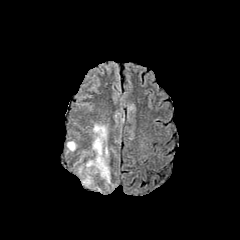
FLAIR magnetic resonance.
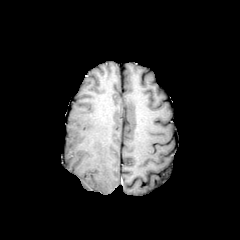
Same slice, T1-weighted magnetic resonance.
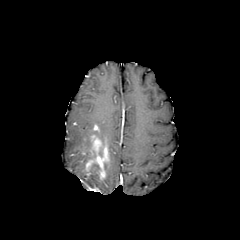
Post-contrast T1-weighted MR image.
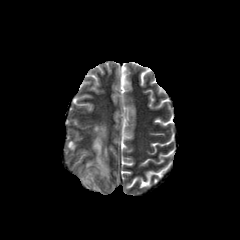
T2-weighted MR.
Brain
* enhancing tumor: {"x1": 91, "y1": 135, "x2": 110, "y2": 180}, {"x1": 86, "y1": 160, "x2": 93, "y2": 170}
* edema: {"x1": 92, "y1": 158, "x2": 100, "y2": 172}, {"x1": 103, "y1": 161, "x2": 110, "y2": 183}, {"x1": 93, "y1": 124, "x2": 107, "y2": 155}, {"x1": 67, "y1": 141, "x2": 76, "y2": 151}, {"x1": 81, "y1": 171, "x2": 92, "y2": 187}